Image width 438 mm | Slice index 48 | Computed tomography

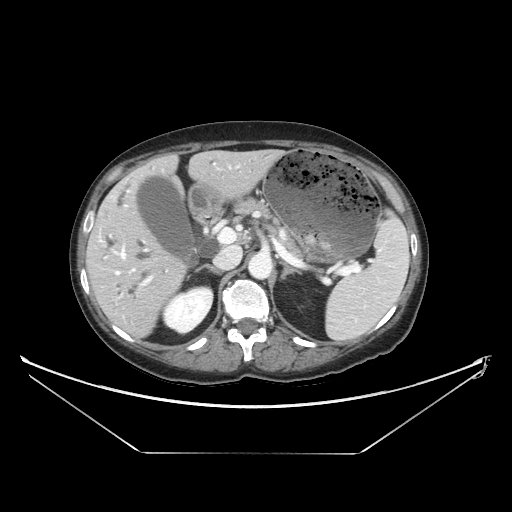 Pancreas — {"x1": 233, "y1": 197, "x2": 307, "y2": 256}.